Field of view 240 mm wide, 1.00 mm slice spacing. Head.
FLAIR magnetic resonance.
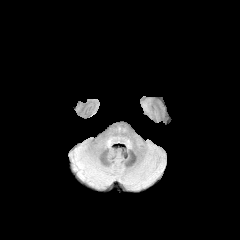
T1-weighted MR.
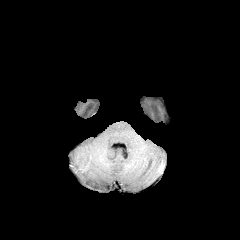
Post-contrast T1-weighted magnetic resonance.
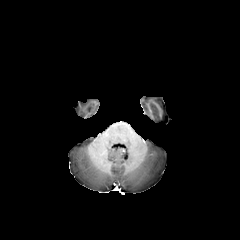
T2-weighted MR image.
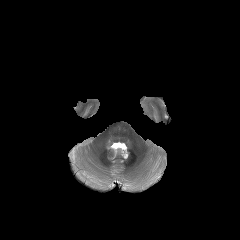
2 edema regions appear at box=[83, 170, 107, 185]; box=[131, 170, 157, 187].